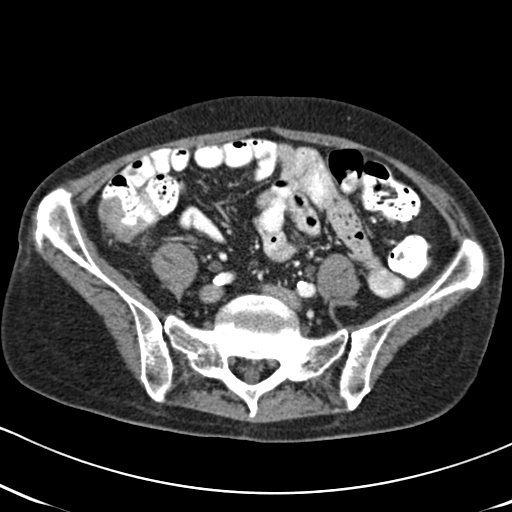 CT image

<segmentation>
  <colon_tumor>98, 195, 145, 240</colon_tumor>
</segmentation>